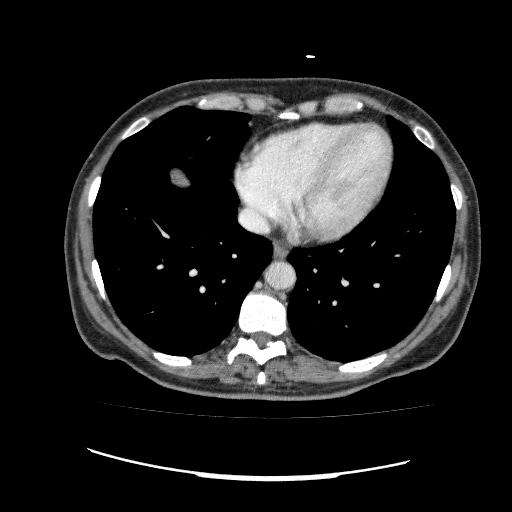
CT | Liver
<segmentation>
  <liver>170 167 187 190</liver>
</segmentation>